Brain.
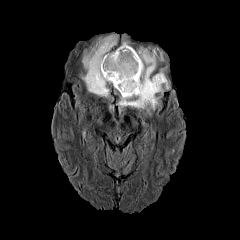
FLAIR MRI.
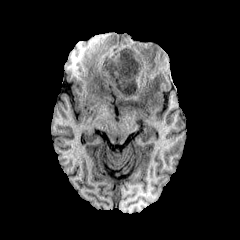
T1-weighted MR.
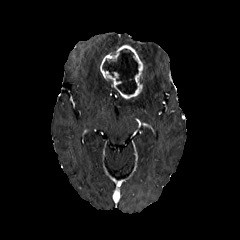
Post-contrast T1-weighted magnetic resonance.
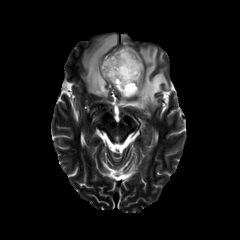
T2-weighted MRI of the same slice.
<segmentation>
  <edema>121:34:133:44, 80:34:118:97, 118:45:169:116</edema>
  <enhancing_tumor>99:44:142:100</enhancing_tumor>
  <non-enhancing_tumor_core>102:49:138:94</non-enhancing_tumor_core>
</segmentation>